FLAIR MR image.
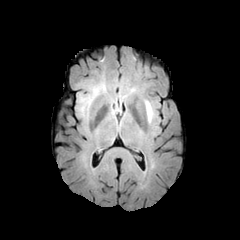
T1-weighted magnetic resonance.
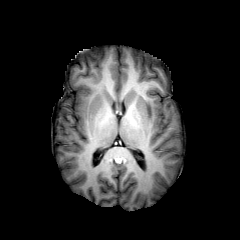
Post-contrast T1-weighted MR image.
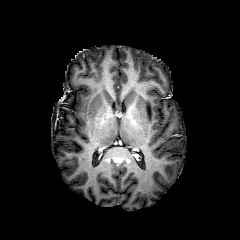
T2-weighted MR.
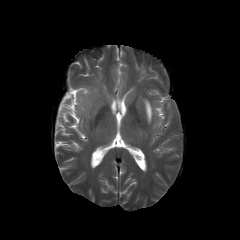
240x240 px; Head
edema: box=[145, 101, 153, 123]